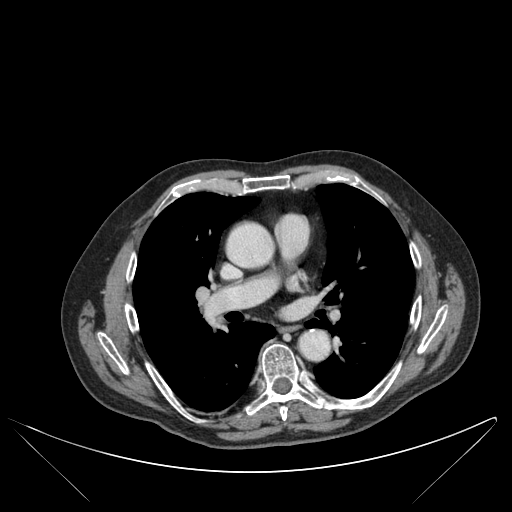

CT image.
Lung: 133,192,275,411; 304,183,414,398.
Bone: 418,307,446,353; 241,175,289,192; 245,344,400,420; 125,304,138,331; 410,243,420,266; 98,332,128,373; 126,253,136,280; 352,176,373,193; 410,296,421,328; 146,363,193,419.